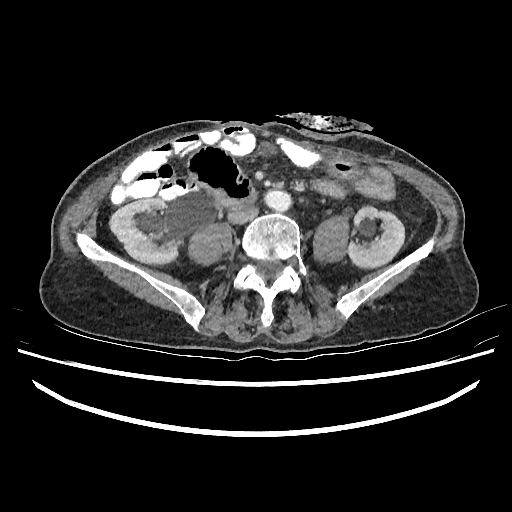

CT slice

2 kidney regions are bounded by rect(349, 207, 404, 266); rect(110, 198, 177, 262).